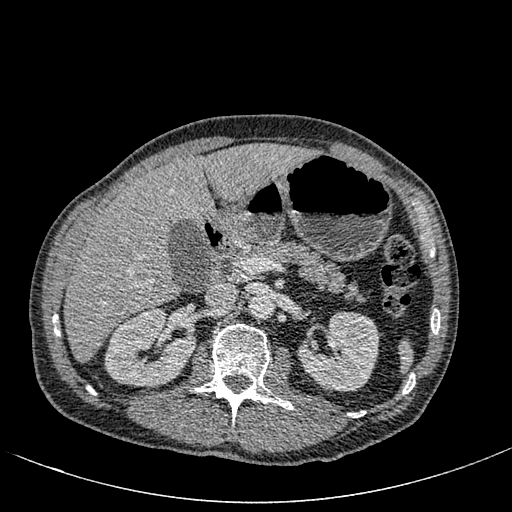

512x512 px. CT.

Liver — [x1=64, y1=144, x2=320, y2=361].
Kidney — [x1=105, y1=309, x2=195, y2=385], [x1=298, y1=312, x2=378, y2=391].